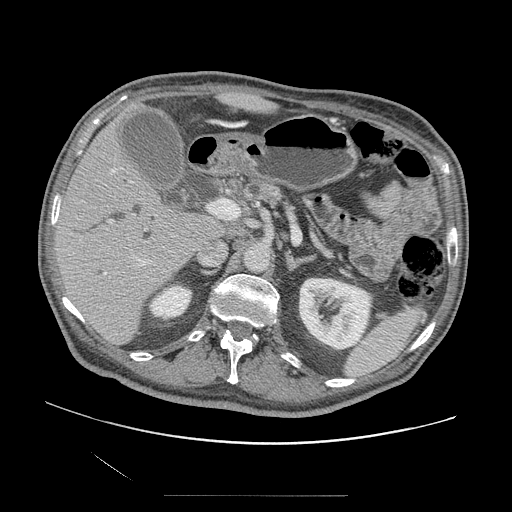
512x512; CT slice; Abdomen
Pancreas: bounding box (left=240, top=180, right=284, bottom=208).